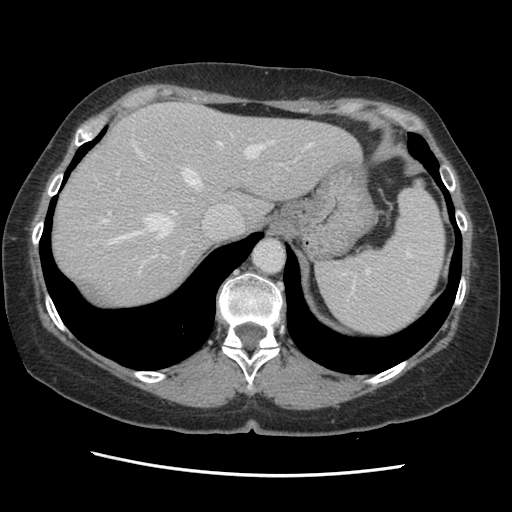 Computed tomography

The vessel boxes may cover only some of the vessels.
The most prominent 15 hepatic vessel regions (of 16) are located at box=[230, 133, 232, 135]; box=[269, 140, 273, 143]; box=[107, 213, 172, 243]; box=[171, 211, 175, 214]; box=[217, 141, 222, 147]; box=[181, 250, 184, 255]; box=[182, 169, 200, 187]; box=[117, 170, 119, 174]; box=[133, 141, 144, 158]; box=[108, 211, 110, 213]; box=[99, 216, 108, 222]; box=[245, 144, 264, 157]; box=[163, 255, 165, 257]; box=[136, 255, 155, 275]; box=[301, 143, 312, 150].